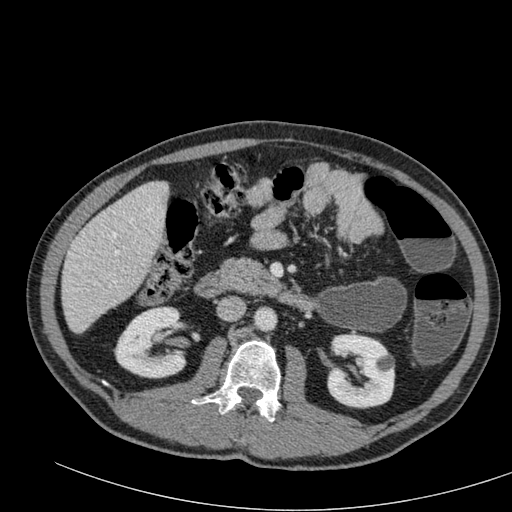

CT image
Liver at l=62, t=182, r=168, b=332.
Kidney at l=116, t=307, r=184, b=377; l=328, t=335, r=394, b=406.